Abdomen | CT image
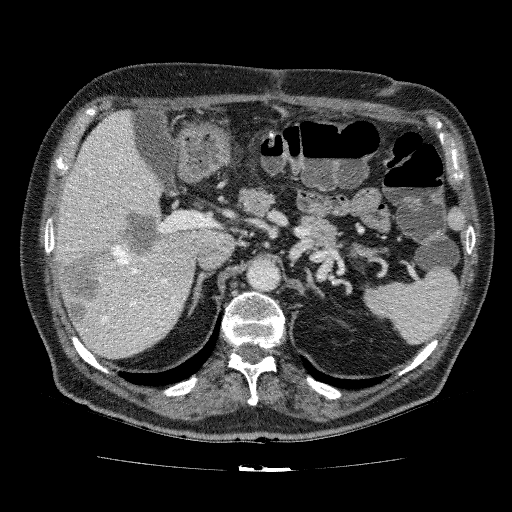 <segmentation>
  <liver>l=54, t=110, r=163, b=257; l=72, t=229, r=235, b=358</liver>
  <liver_lesion>l=55, t=207, r=163, b=323</liver_lesion>
</segmentation>